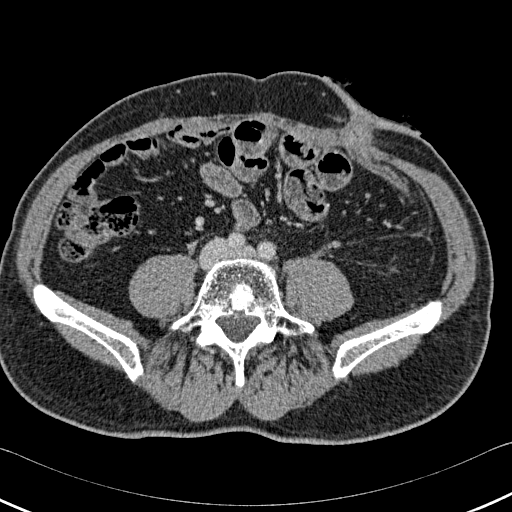

Computed tomography
{
  "bone": [
    "bbox=[333, 302, 440, 377]",
    "bbox=[34, 285, 142, 380]",
    "bbox=[171, 258, 315, 387]"
  ]
}